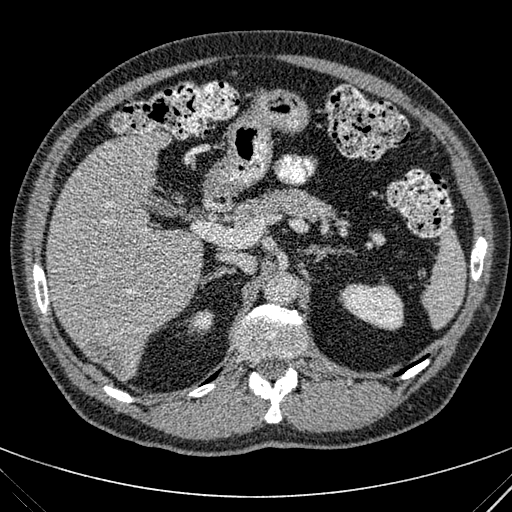
Image size 512x512; CT; Liver
<segmentation>
  <liver>[x1=46, y1=132, x2=200, y2=378], [x1=97, y1=362, x2=117, y2=375]</liver>
  <focal_liver_lesion>[x1=82, y1=334, x2=133, y2=376]</focal_liver_lesion>
  <kidney>[x1=342, y1=284, x2=402, y2=329], [x1=192, y1=312, x2=212, y2=329]</kidney>
</segmentation>